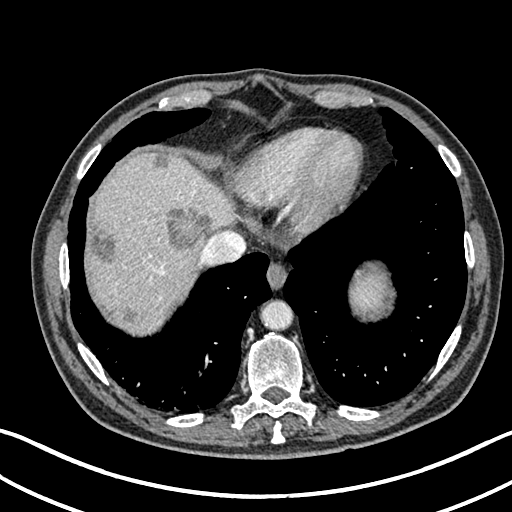

Image size 512x512, CT image

4 focal liver lesion regions are located at 90:229:113:263, 152:156:167:168, 123:308:137:321, 166:209:209:251. The liver is at 88:152:233:331.